FLAIR MRI.
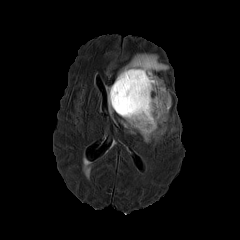
T1-weighted magnetic resonance.
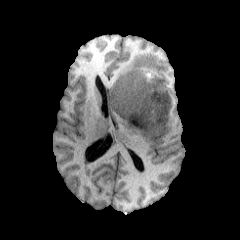
Post-contrast T1-weighted MRI.
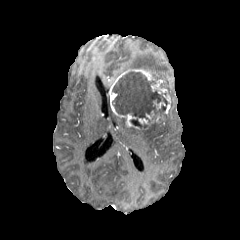
T2-weighted magnetic resonance.
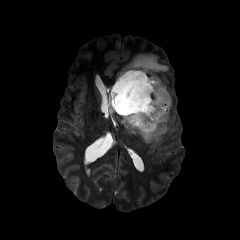
Findings:
* enhancing tumor: bbox=[153, 100, 165, 110]; bbox=[132, 69, 170, 113]; bbox=[108, 72, 136, 125]
* non-enhancing tumor core: bbox=[111, 70, 169, 128]
* edema: bbox=[104, 85, 112, 117]; bbox=[117, 53, 168, 76]; bbox=[119, 113, 169, 145]